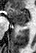

MR
The posterior hippocampus appears at [x1=16, y1=23, x2=25, y2=26]. The anterior hippocampus is bounded by [x1=7, y1=7, x2=29, y2=22].